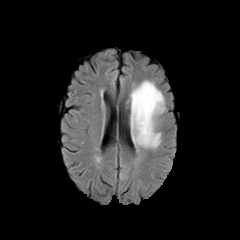
FLAIR MR.
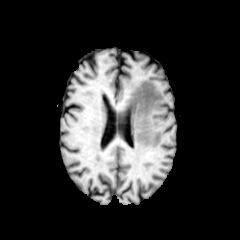
Same slice, T1-weighted magnetic resonance.
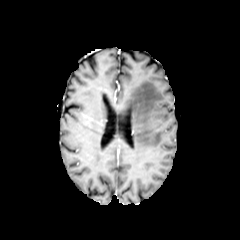
Post-contrast T1-weighted MR image.
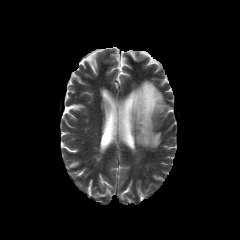
Same slice, T2-weighted magnetic resonance.
Head
<segmentation>
  <edema>left=130, top=80, right=164, bottom=147</edema>
</segmentation>